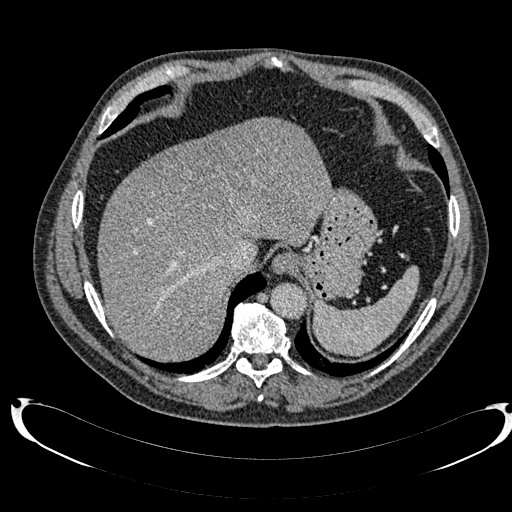

Image size 512x512, CT
{
  "liver": [
    "box=[98, 118, 331, 361]"
  ],
  "focal_liver_lesion": [
    "box=[137, 124, 263, 220]"
  ]
}